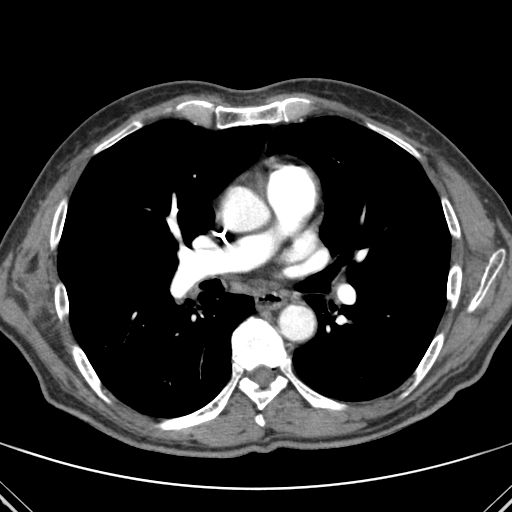

CT slice, Chest, 512x512
bone: l=447, t=265, r=461, b=307; l=368, t=124, r=418, b=156; l=50, t=200, r=66, b=248; l=156, t=317, r=346, b=429; l=468, t=253, r=502, b=311; l=442, t=198, r=460, b=237; l=72, t=346, r=108, b=401; l=94, t=122, r=140, b=153; l=414, t=333, r=443, b=385; l=255, t=415, r=264, b=425; l=170, t=278, r=187, b=297; l=55, t=285, r=68, b=319; l=179, t=98, r=306, b=128 | lung: l=57, t=116, r=450, b=417